Slice index 96, Head, Field of view 240 mm wide, 1.00 mm slice spacing, Image size 240x240
FLAIR MR image.
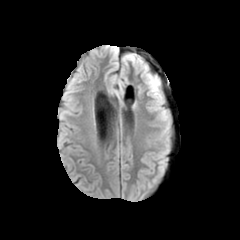
T1-weighted MR.
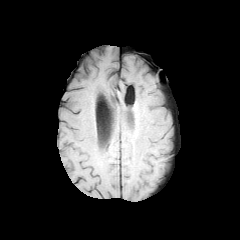
Post-contrast T1-weighted MR image.
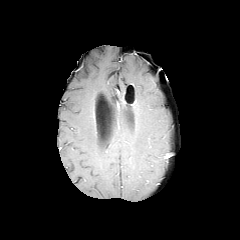
T2-weighted magnetic resonance.
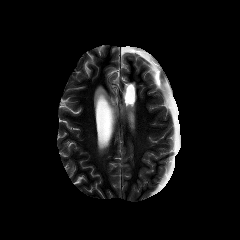
Edema — 140 59 168 120.